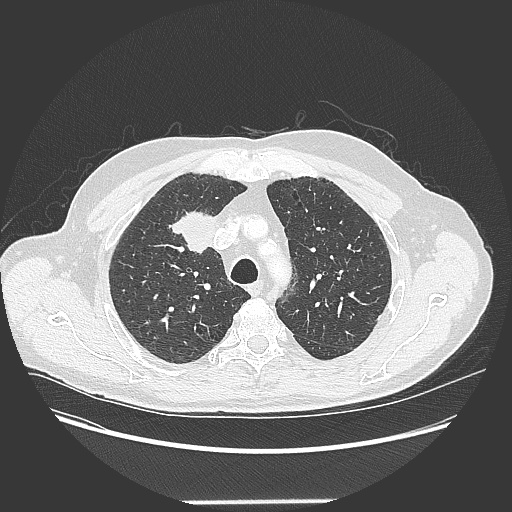
Computed tomography. 512x512.

lung_tumor:
  - [172,211,217,252]